CT. Liver. Slice 11/39.
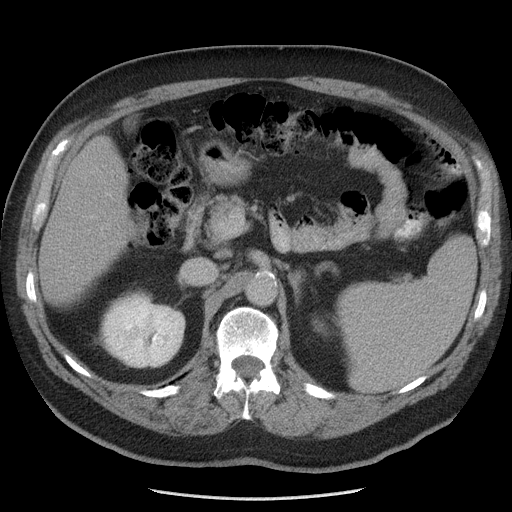
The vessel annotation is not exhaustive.
• hepatic vessel: box=[106, 223, 109, 228]; box=[90, 215, 97, 218]